Field of view 388 mm wide, 2.50 mm slice spacing. Abdomen. CT scan slice. 512x512 px. 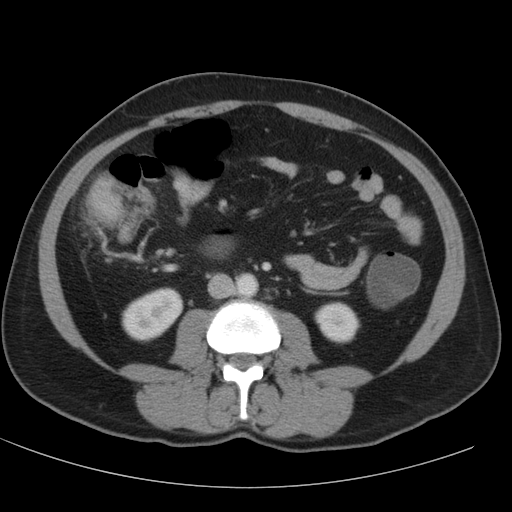
{
  "kidney": [
    "rect(315, 303, 358, 341)",
    "rect(123, 288, 182, 339)"
  ]
}